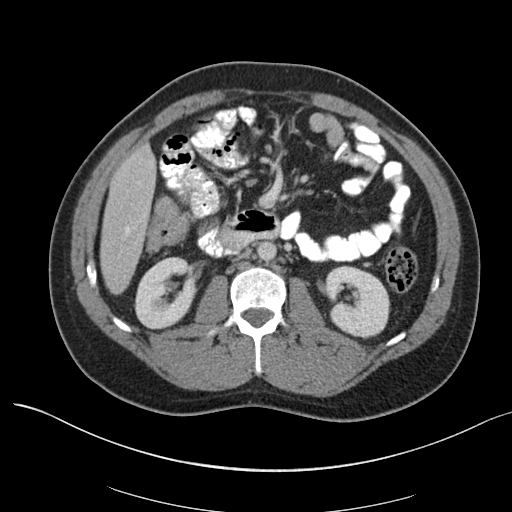 Image size 512x512. Computed tomography.

colon tumor: bbox(153, 197, 188, 242)